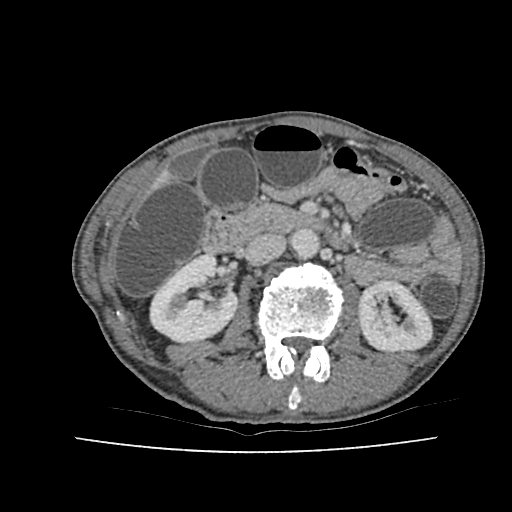

Abdomen; CT slice
- kidney: 359 281 431 350, 151 255 236 341